Slice 15/119. CT image.
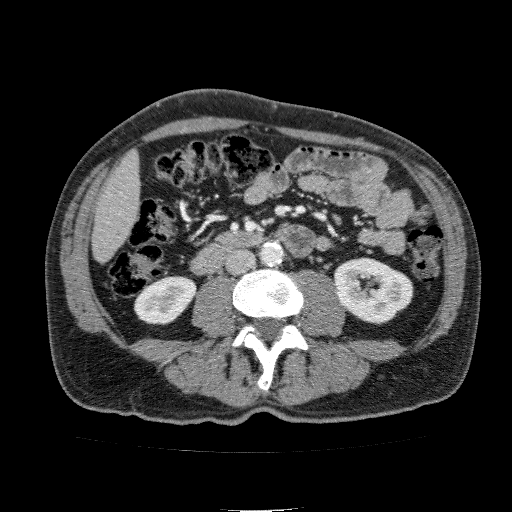
Kidney: [x1=135, y1=277, x2=195, y2=322], [x1=335, y1=259, x2=411, y2=322].
Liver: [x1=92, y1=148, x2=141, y2=263].